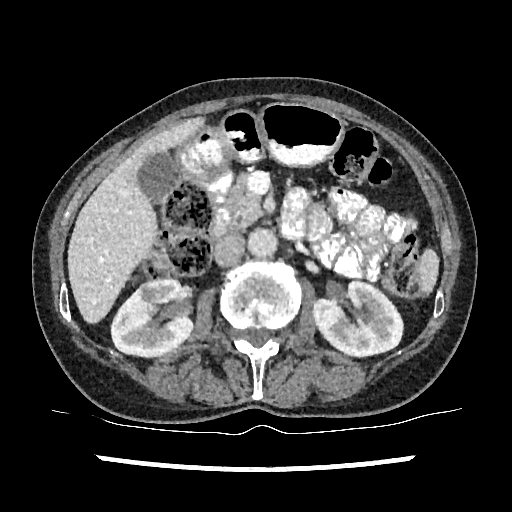 CT slice, Abdomen
Kidney: bounding box [314,281,403,355], [112,277,193,355].
Liver: bounding box [69,119,200,322].